Brain | Field of view 240x240 mm
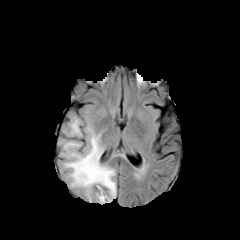
FLAIR MRI.
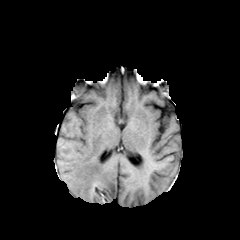
T1-weighted MR image of the same slice.
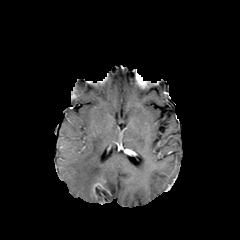
Post-contrast T1-weighted MR image.
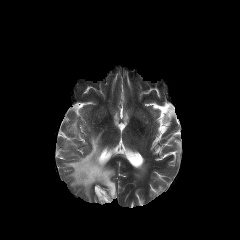
T2-weighted MRI.
Edema = region(60, 117, 116, 202).